FLAIR MR image.
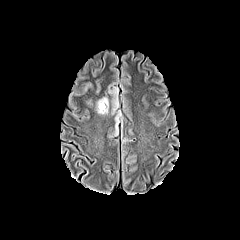
T1-weighted MRI.
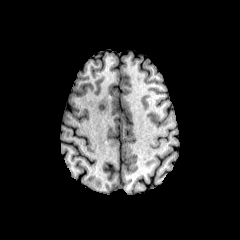
Post-contrast T1-weighted MRI.
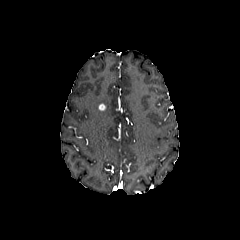
T2-weighted MRI.
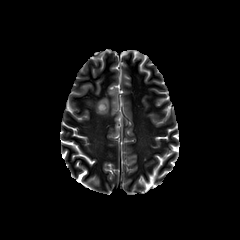
Brain, 240x240
edema: (left=97, top=98, right=108, bottom=114)